Computed tomography, Abdomen, Slice 30/93
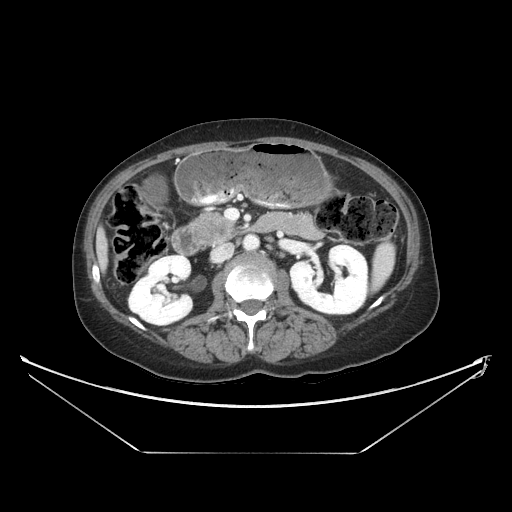

{"pancreas": ["region(194, 213, 236, 243)"], "pancreatic_tumor": ["region(198, 219, 228, 241)"]}